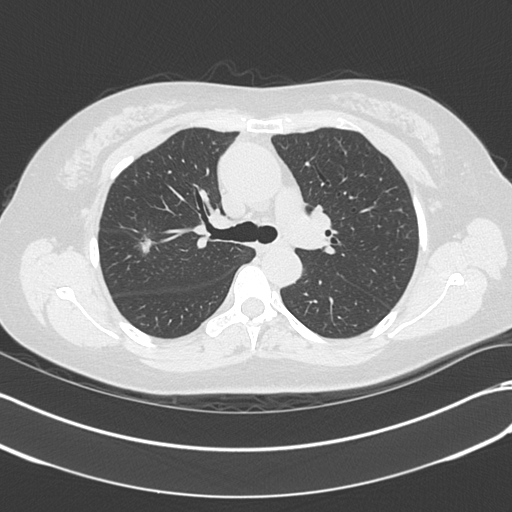

Chest. Computed tomography.
lung_tumor:
  - bbox(132, 235, 157, 257)